Liver; Slice 45 of 135; Computed tomography 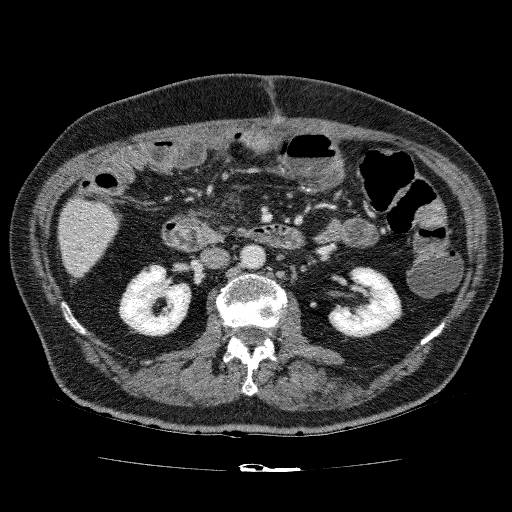
Liver = {"x1": 58, "y1": 197, "x2": 117, "y2": 279}.
Kidney = {"x1": 119, "y1": 265, "x2": 190, "y2": 335}, {"x1": 329, "y1": 268, "x2": 400, "y2": 336}.